FLAIR MR image.
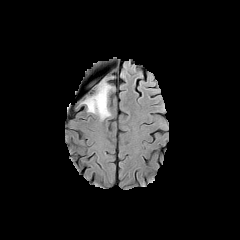
T1-weighted MR.
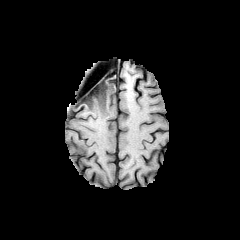
Post-contrast T1-weighted MRI.
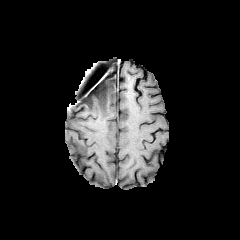
T2-weighted MRI.
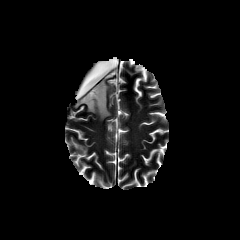
The edema appears at left=80, top=77, right=113, bottom=120. The non-enhancing tumor core is at left=82, top=82, right=105, bottom=103.